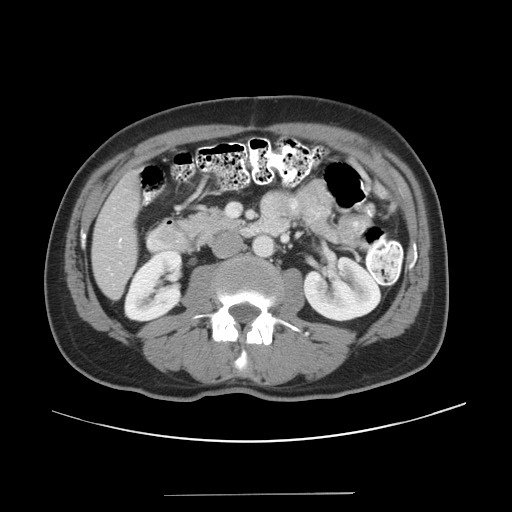 Liver | CT scan slice
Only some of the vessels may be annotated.
Annotated regions:
- hepatic vessel: box=[118, 239, 120, 247]; box=[108, 267, 108, 270]